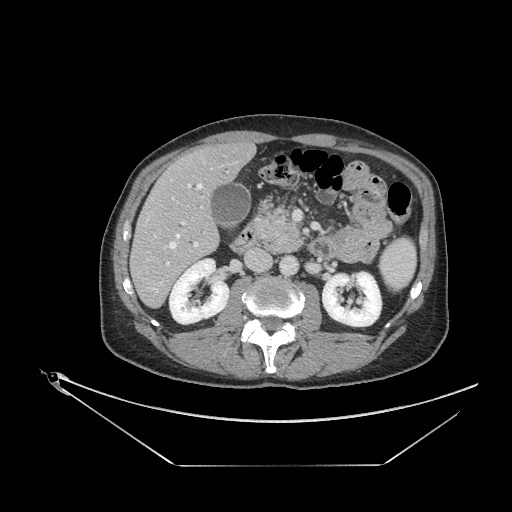

512x512 px | Computed tomography

pancreatic tumor: rect(273, 224, 300, 248) | pancreas: rect(257, 209, 304, 252)